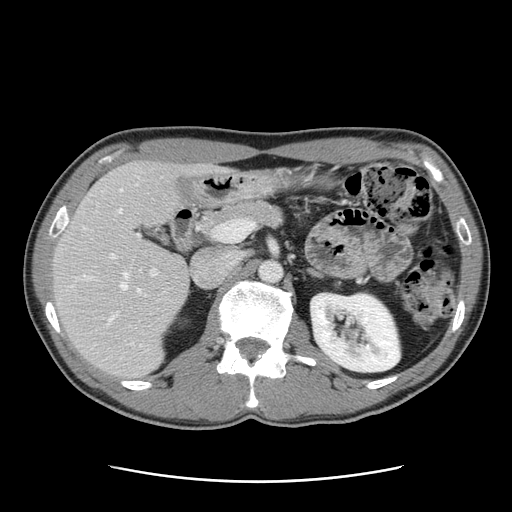 512x512, Liver, Computed tomography

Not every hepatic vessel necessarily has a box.
{"hepatic_vessel": ["left=143, top=294, right=145, bottom=295", "left=109, top=312, right=118, bottom=321", "left=137, top=234, right=139, bottom=236", "left=118, top=209, right=121, bottom=212", "left=136, top=183, right=137, bottom=184", "left=120, top=189, right=121, bottom=190", "left=138, top=289, right=140, bottom=291", "left=124, top=272, right=127, bottom=277", "left=121, top=283, right=126, bottom=288", "left=150, top=268, right=156, bottom=275", "left=110, top=254, right=115, bottom=258", "left=82, top=275, right=90, bottom=278"]}